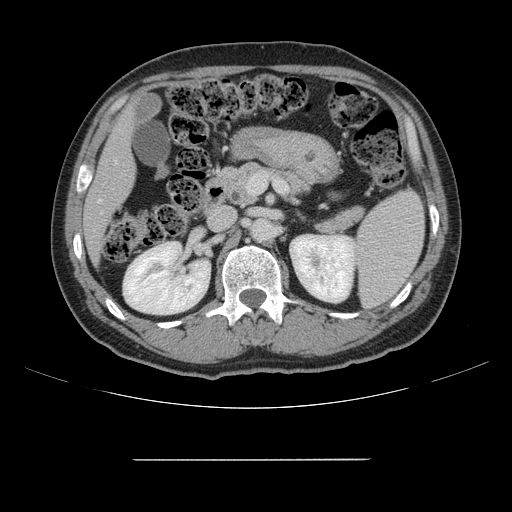
Liver. Computed tomography. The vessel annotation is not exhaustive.
hepatic_vessel:
  - bbox(115, 161, 116, 163)
  - bbox(99, 199, 100, 201)